Slice 553 of 722, CT scan slice, Abdomen, 512x512 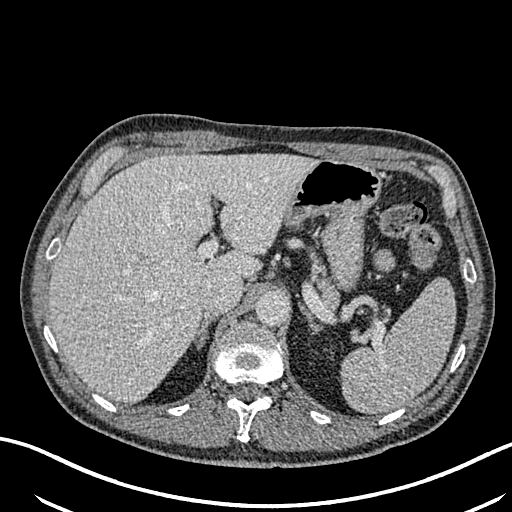
Liver: bounding box <bbox>49, 153, 318, 403</bbox>.